CT image; Slice 194/244; Image size 512x512
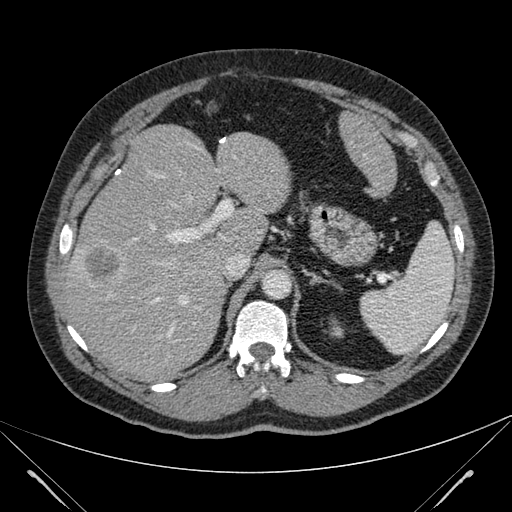
<segmentation>
  <focal_liver_lesion>bbox(83, 246, 119, 286)</focal_liver_lesion>
  <liver>bbox(339, 111, 396, 196); bbox(54, 125, 290, 382)</liver>
</segmentation>